Slice 9 of 59. CT. 512x512 px.

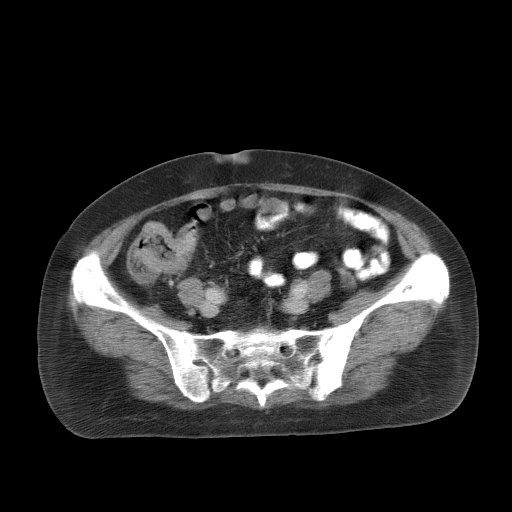
Findings:
• colon tumor: box(134, 223, 192, 272)